Head
FLAIR magnetic resonance.
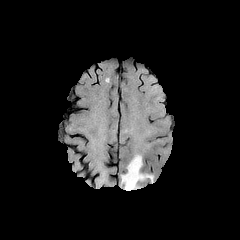
T1-weighted MRI.
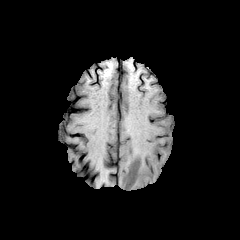
Post-contrast T1-weighted MR.
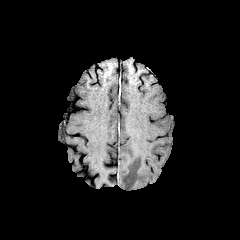
T2-weighted MR.
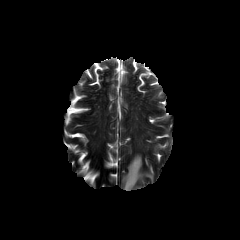
edema: (left=122, top=155, right=152, bottom=190)